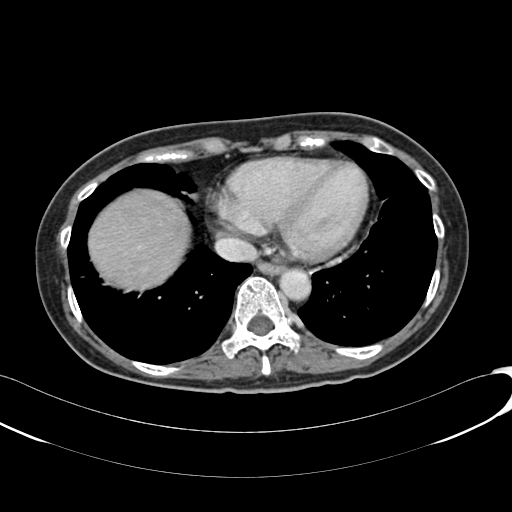

CT image.

The liver appears at 89,191,185,287.